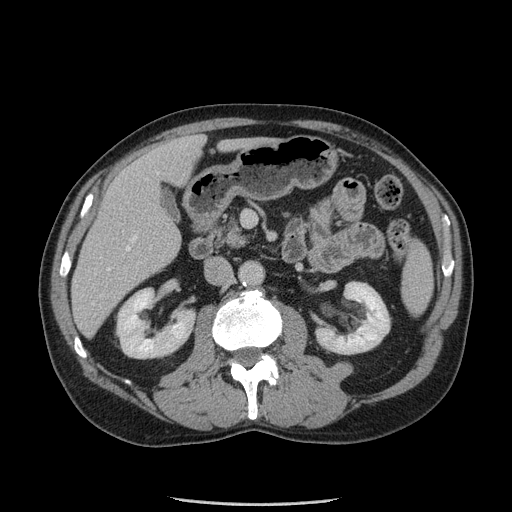

CT scan slice.

Annotated regions:
• pancreas: 212:214:249:249